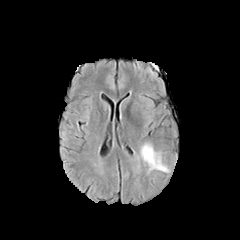
FLAIR magnetic resonance.
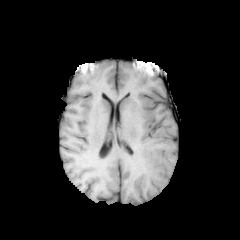
T1-weighted MR.
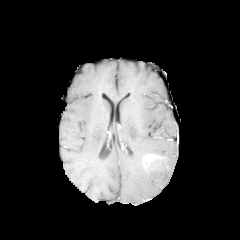
Post-contrast T1-weighted MR.
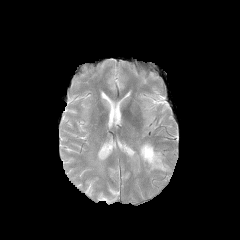
T2-weighted MR image.
Brain
- edema: <bbox>131, 141, 161, 163</bbox>, <bbox>153, 162, 170, 173</bbox>
- enhancing tumor: <bbox>143, 152, 163, 169</bbox>